Image size 512x512, CT scan slice

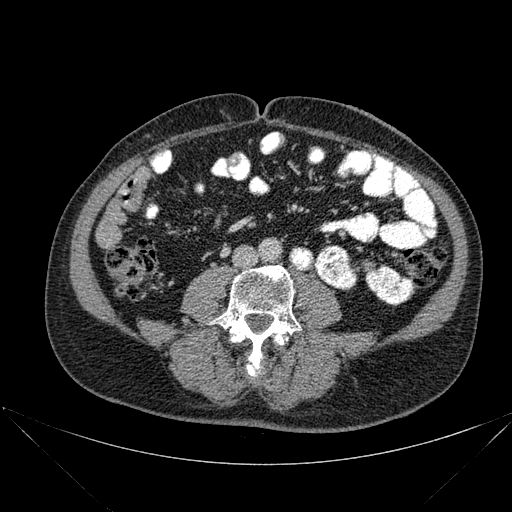
The bone is at box=[212, 265, 300, 377].